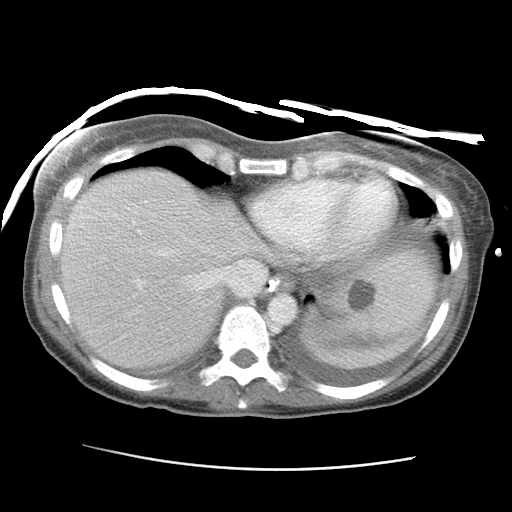

CT image
<segmentation>
  <liver>region(59, 170, 258, 367); region(340, 249, 435, 335)</liver>
  <hepatic_lesion>region(347, 280, 374, 311)</hepatic_lesion>
</segmentation>